FLAIR MR.
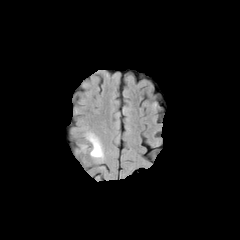
T1-weighted MR.
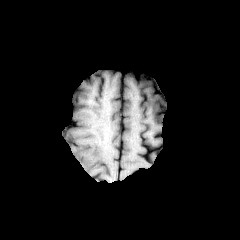
Post-contrast T1-weighted magnetic resonance.
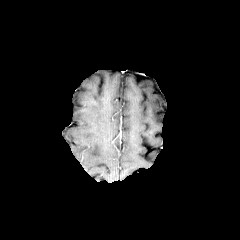
T2-weighted MRI.
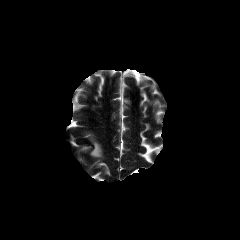
Brain
Edema at box(90, 137, 102, 157).